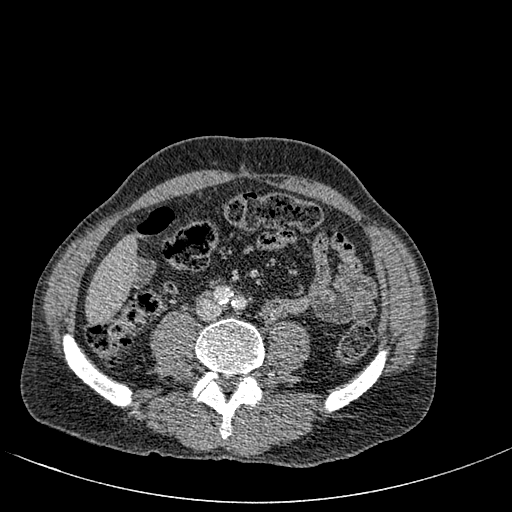

CT slice

The liver lies within bbox(86, 237, 136, 320).